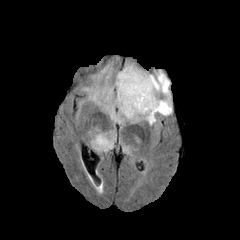
FLAIR MRI.
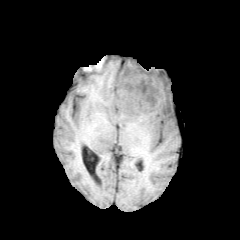
T1-weighted magnetic resonance.
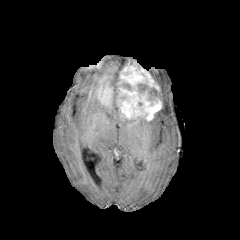
Post-contrast T1-weighted magnetic resonance.
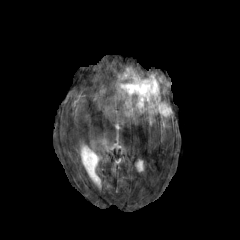
Same slice, T2-weighted MR.
Head.
2 enhancing tumor regions are bounded by box=[98, 86, 112, 112]; box=[114, 63, 161, 120]. 2 non-enhancing tumor core regions are located at box=[135, 82, 157, 100]; box=[121, 84, 134, 91]. 3 edema regions are bounded by box=[81, 64, 146, 125]; box=[147, 69, 172, 126]; box=[92, 133, 116, 151].